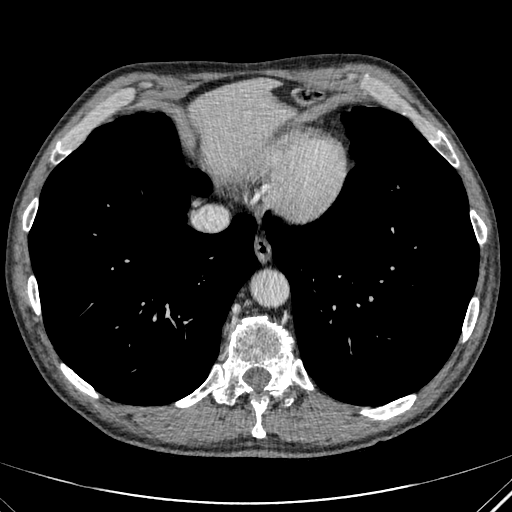 Liver; CT slice
Liver — [x1=188, y1=79, x2=295, y2=167].